FLAIR MRI.
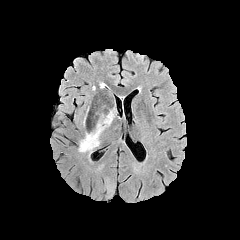
T1-weighted MR image.
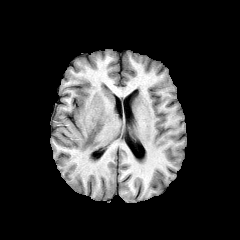
Post-contrast T1-weighted MR.
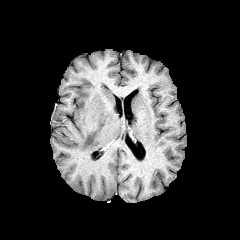
T2-weighted magnetic resonance.
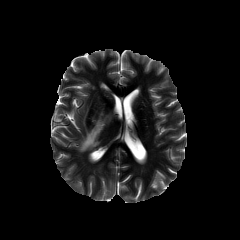
edema: [x1=78, y1=108, x2=116, y2=153]